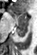

MRI.
<segmentation>
  <posterior_hippocampus>box=[16, 23, 28, 37]</posterior_hippocampus>
  <anterior_hippocampus>box=[9, 9, 28, 22]</anterior_hippocampus>
</segmentation>